T2-weighted MR.
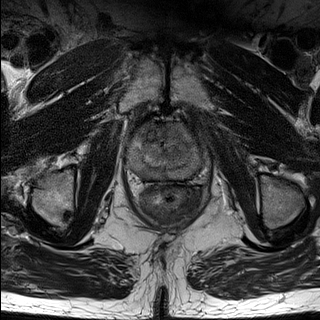
ADC MRI.
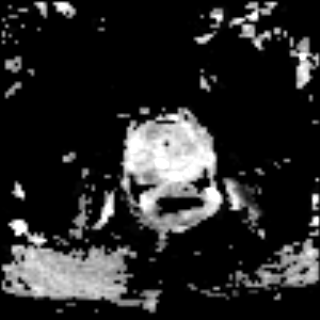
Prostate.
{"prostate_peripheral_zone": ["[130,126,198,179]"], "prostate_transition_zone": ["[139,124,193,169]"]}